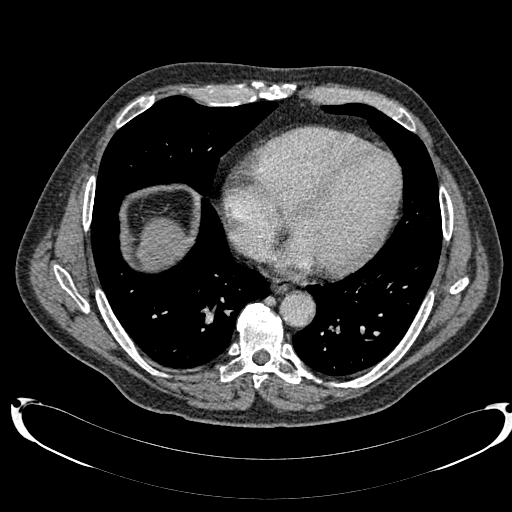 CT image. liver:
  - l=136, t=219, r=187, b=268